Abdomen; Computed tomography; 512x512 px 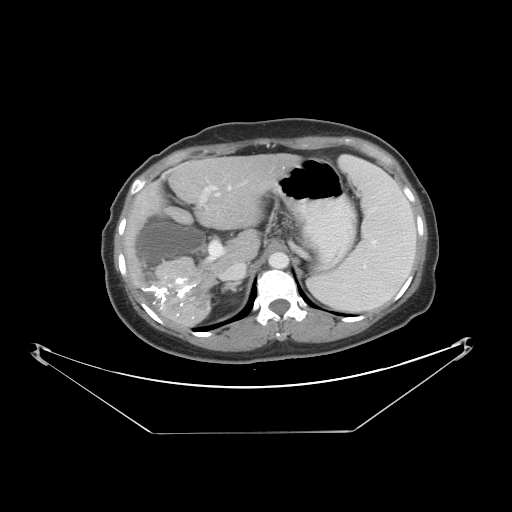 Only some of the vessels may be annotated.
Segmented structures:
* liver tumor: [140, 266, 206, 321]
* hepatic vessel: [210, 244, 220, 255], [201, 186, 216, 202]